Slice 243 of 333. CT image. 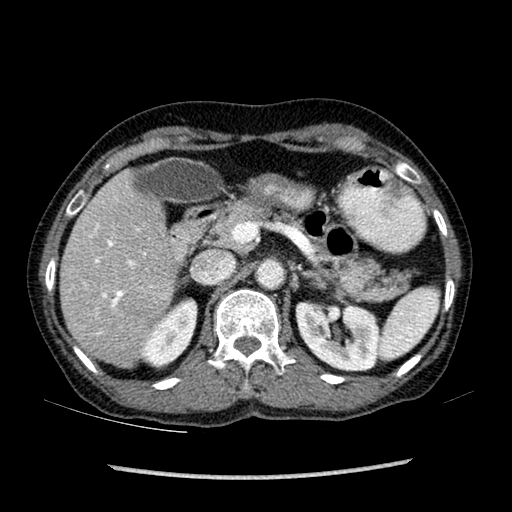
<segmentation>
  <liver>61,174,174,365</liver>
  <kidney>142,301,196,365; 297,303,377,369</kidney>
</segmentation>